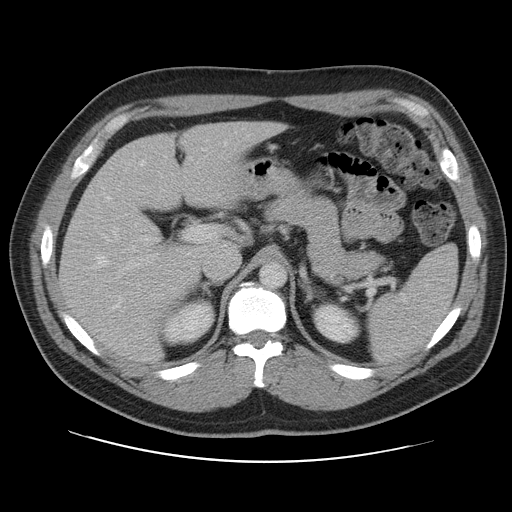
512x512 px; CT
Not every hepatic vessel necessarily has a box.
<segmentation>
  <hepatic_vessel>left=93, top=256, right=107, bottom=268; left=138, top=283, right=139, bottom=285; left=100, top=234, right=109, bottom=241; left=141, top=227, right=160, bottom=245; left=113, top=303, right=119, bottom=308; left=113, top=228, right=118, bottom=235; left=155, top=253, right=157, bottom=255; left=116, top=296, right=121, bottom=300; left=132, top=247, right=135, bottom=251; left=159, top=246, right=160, bottom=247</hepatic_vessel>
</segmentation>